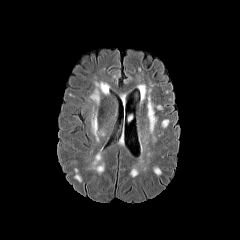
FLAIR MR image.
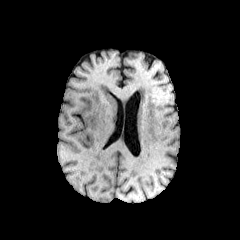
T1-weighted MR of the same slice.
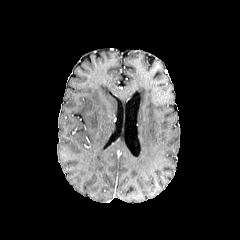
Post-contrast T1-weighted magnetic resonance.
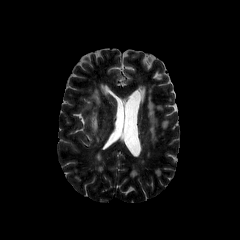
T2-weighted MR.
Brain. 240x240.
2 edema regions are located at {"x1": 92, "y1": 116, "x2": 97, "y2": 134}, {"x1": 92, "y1": 91, "x2": 99, "y2": 102}.